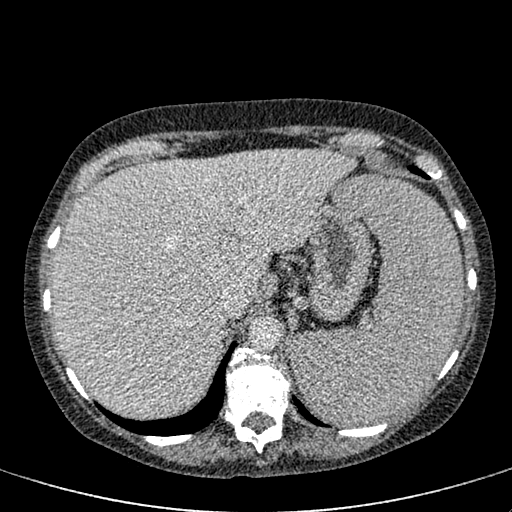 CT slice
Liver — box=[53, 148, 358, 415].